Brain, Slice 69 of 155
FLAIR MR.
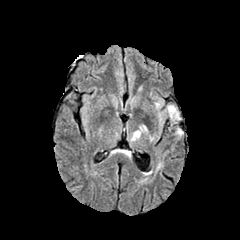
T1-weighted MR.
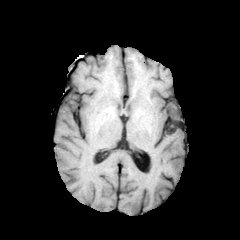
Post-contrast T1-weighted MRI.
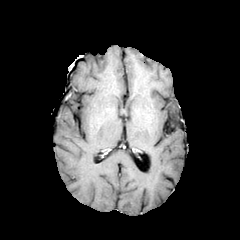
T2-weighted magnetic resonance.
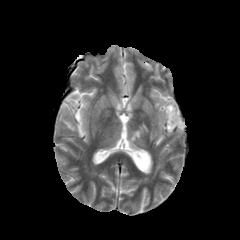
edema: box(154, 100, 183, 135); box(131, 125, 147, 140)